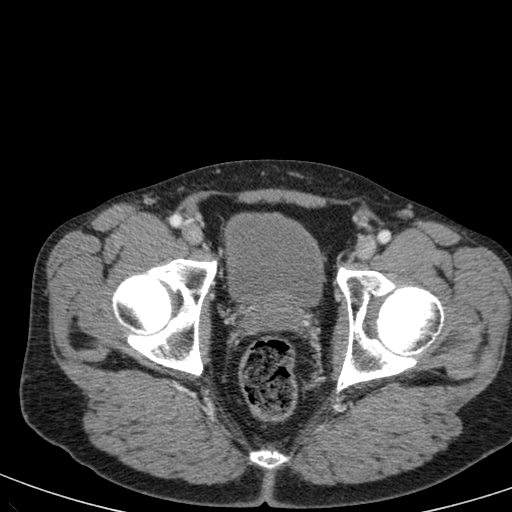
CT image
urinary bladder: <box>225,213,322,308</box>